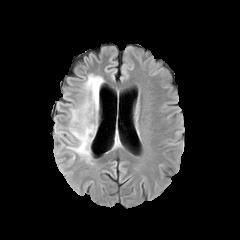
FLAIR MR.
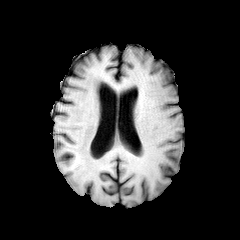
T1-weighted magnetic resonance.
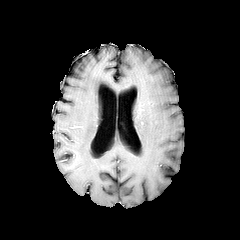
Post-contrast T1-weighted magnetic resonance.
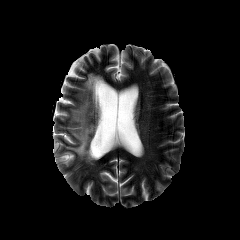
T2-weighted MR.
Brain
The edema lies within (x1=66, y1=73, x2=104, y2=161).